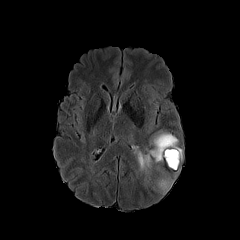
FLAIR MR.
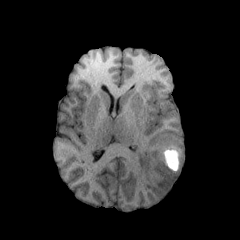
Same slice, T1-weighted MR image.
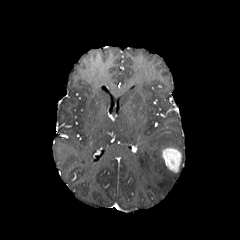
Post-contrast T1-weighted magnetic resonance.
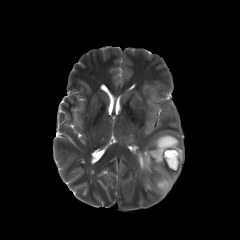
Same slice, T2-weighted magnetic resonance.
2 edema regions are bounded by (x1=137, y1=133, x2=178, y2=182), (x1=156, y1=177, x2=175, y2=194). The enhancing tumor is located at (x1=162, y1=146, x2=182, y2=173).